Medial temporal lobe, MR image

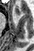
Annotated regions:
• anterior hippocampus: [14, 7, 21, 15]